Slice index 330. CT slice. Field of view 344 mm wide, 0.80 mm slice spacing. Abdomen. 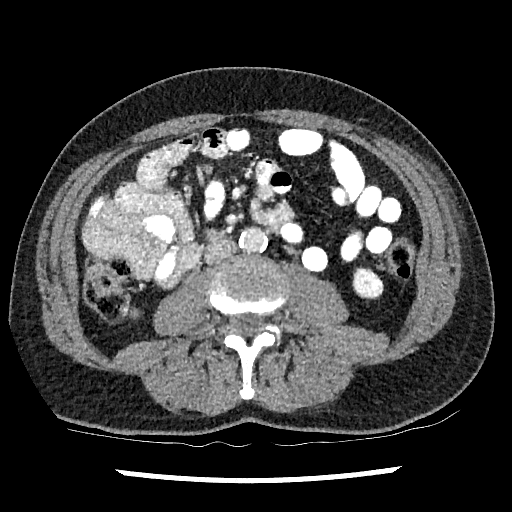

Annotated regions:
- kidney: left=355, top=269, right=381, bottom=296